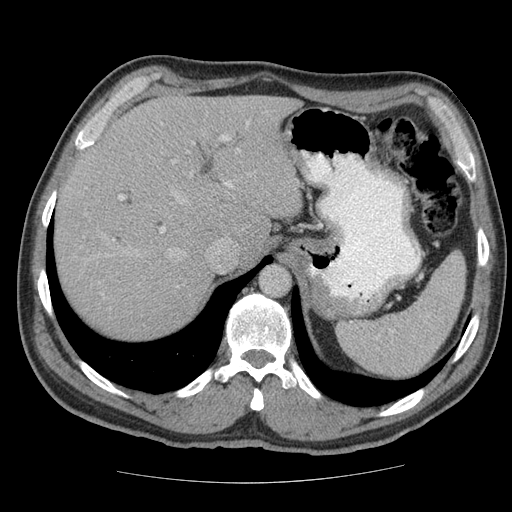
Abdomen; CT slice
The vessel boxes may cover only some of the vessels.
Findings:
* hepatic vessel: [101,293,103,296], [118,195,124,200], [171,188,187,203], [167,248,185,260], [220,135,228,141], [99,282,101,284], [159,227,165,232], [223,181,231,186], [192,143,193,145], [247,121,249,124], [112,239,114,241], [189,172,192,176], [172,159,177,162], [188,151,189,153]